FLAIR MR.
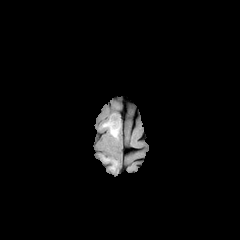
T1-weighted MR image.
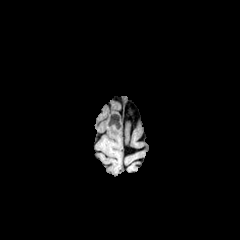
Post-contrast T1-weighted MRI.
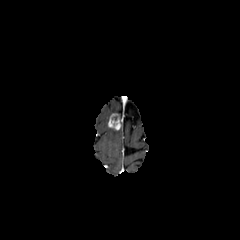
T2-weighted magnetic resonance.
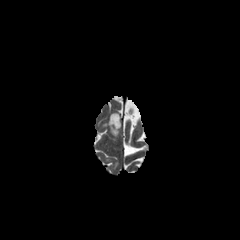
{"enhancing_tumor": ["(x1=108, y1=113, x2=121, y2=130)"], "edema": ["(x1=109, y1=129, x2=119, y2=139)"]}